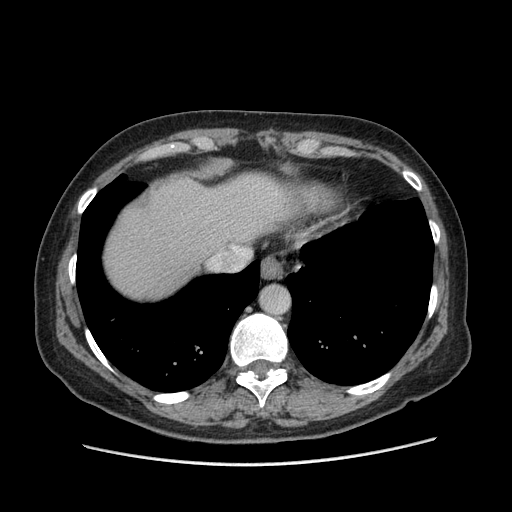 CT slice | 512x512 px
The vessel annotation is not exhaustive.
2 hepatic vessel regions are located at box=[175, 241, 178, 242]; box=[208, 244, 250, 270].